Brain
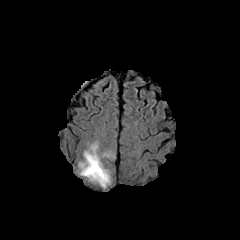
FLAIR MRI.
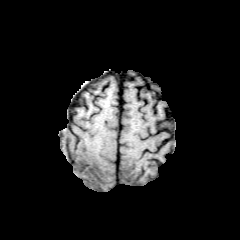
T1-weighted magnetic resonance of the same slice.
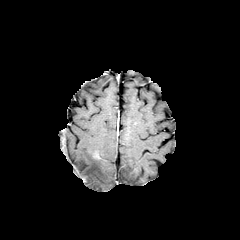
Post-contrast T1-weighted MRI of the same slice.
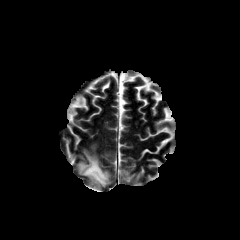
Same slice, T2-weighted MRI.
Edema — left=78, top=143, right=114, bottom=188.